Slice index 43; Brain
FLAIR MR.
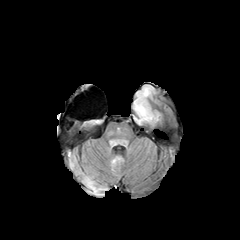
T1-weighted MR image.
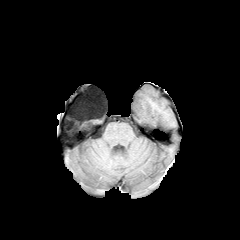
Post-contrast T1-weighted MR image.
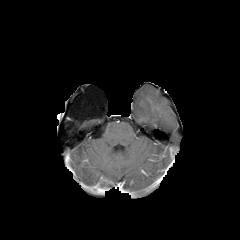
T2-weighted MR.
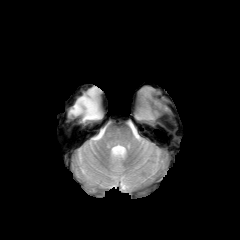
2 edema regions are located at <box>78,170,96,185</box>, <box>138,106,150,119</box>. The non-enhancing tumor core is located at <box>87,183,107,192</box>.